Pelvis. CT image.

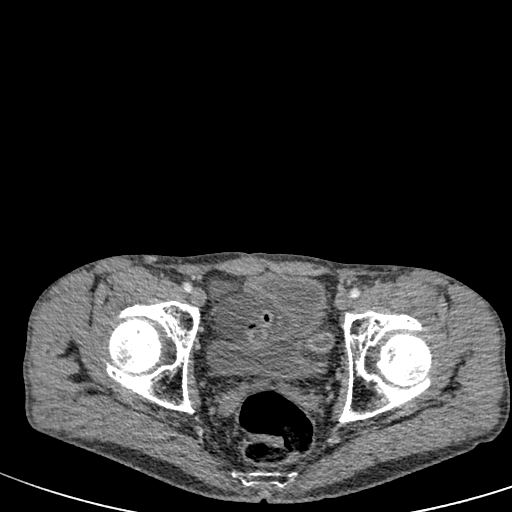
Urinary bladder at 208:273:326:390.